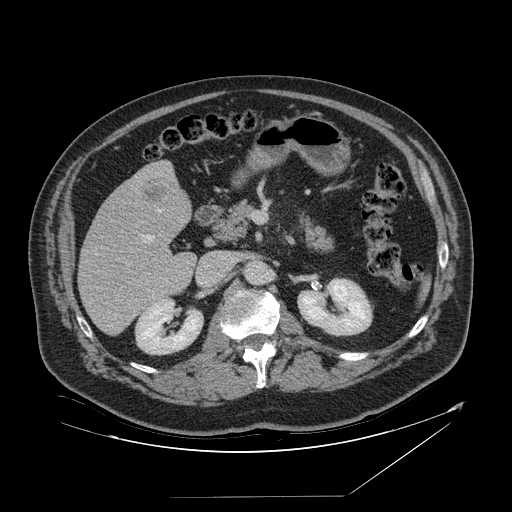

CT, Abdomen
spleen:
  - {"x1": 418, "y1": 275, "x2": 429, "y2": 304}